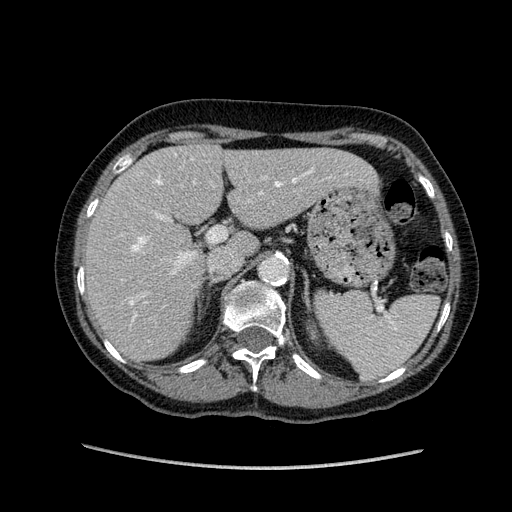

Computed tomography, Liver, 512x512 px

Segmented structures:
• liver: bbox=[86, 145, 373, 358]